FLAIR MRI.
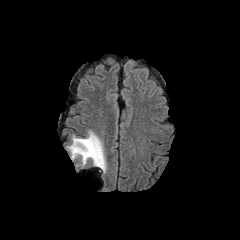
T1-weighted MRI.
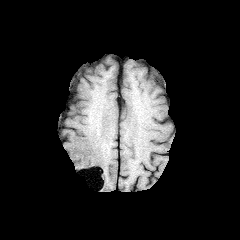
Post-contrast T1-weighted MR.
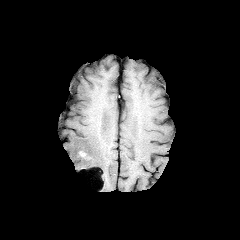
T2-weighted MR.
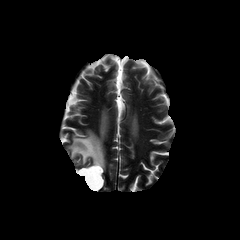
Image size 240x240. Brain.
Segmented structures:
- non-enhancing tumor core: x1=79 y1=150 x2=91 y2=160
- edema: x1=66 y1=129 x2=107 y2=174